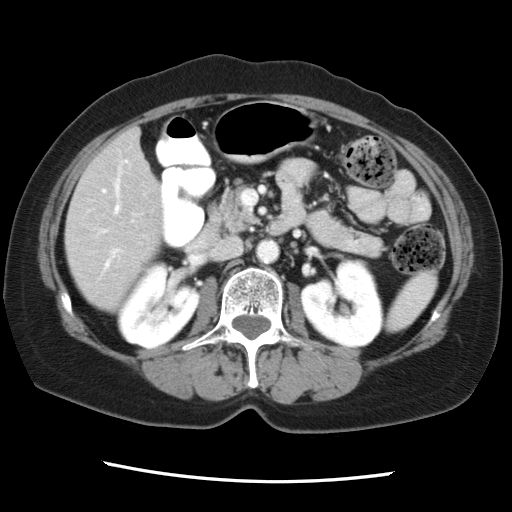 512x512 px | CT image | Liver
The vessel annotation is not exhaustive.
<segmentation>
  <hepatic_vessel>(115, 177, 119, 197), (108, 248, 123, 260), (113, 202, 119, 212), (102, 268, 105, 274)</hepatic_vessel>
</segmentation>